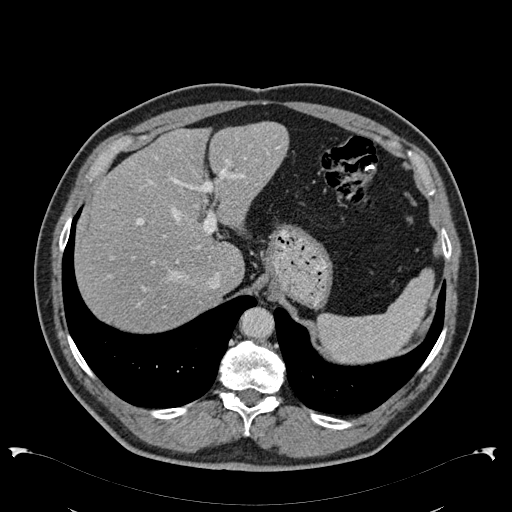
CT slice

2 liver regions are bounded by left=75, top=129, right=243, bottom=330; left=209, top=122, right=288, bottom=232.